Field of view 700 mm wide, 2.50 mm slice spacing, CT, Slice index 481

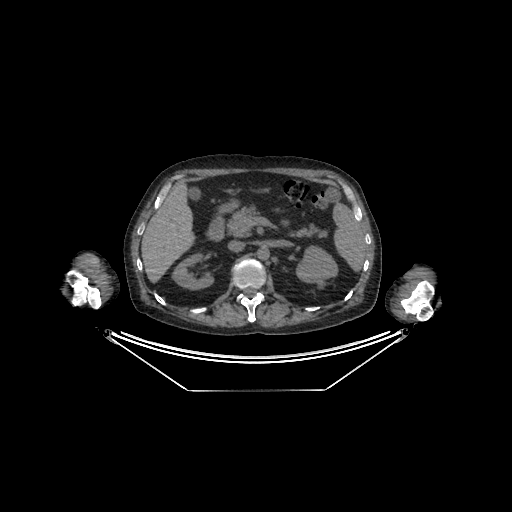

The liver is bounded by <bbox>142, 179, 194, 282</bbox>. 2 kidney regions appear at <bbox>296, 245, 338, 288</bbox>, <bbox>172, 253, 213, 290</bbox>.